Slice index 111
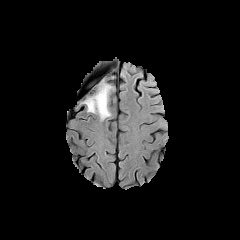
FLAIR MR.
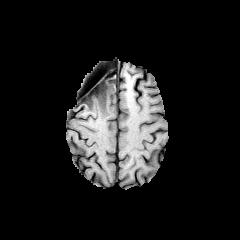
T1-weighted MR of the same slice.
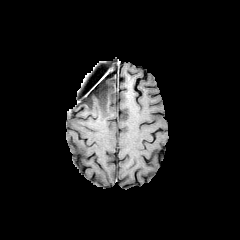
Post-contrast T1-weighted MR image.
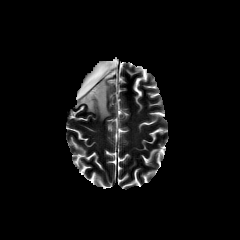
T2-weighted magnetic resonance of the same slice.
Non-enhancing tumor core: (82,80,109,103).
Edema: (84,84,113,120).